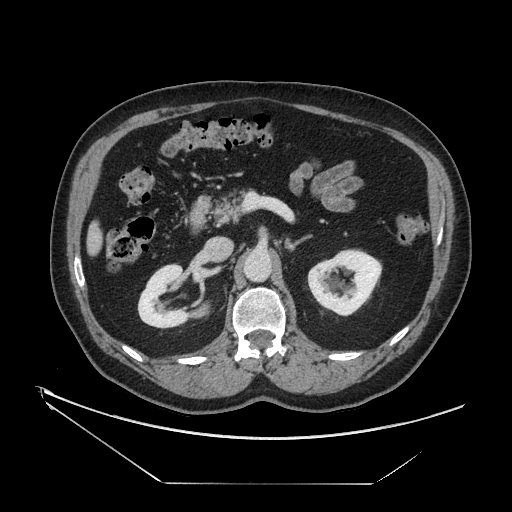

CT scan slice

pancreas:
  - l=209, t=187, r=246, b=224